512x512 px; Computed tomography
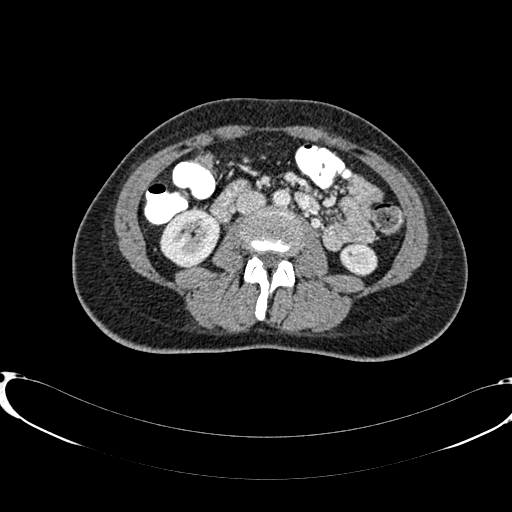
2 kidney regions are located at box(342, 245, 375, 273); box(162, 211, 218, 265).